Image size 34x47, Slice 25 of 39, MR image

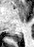
Annotated regions:
- posterior hippocampus: 13 33 22 42